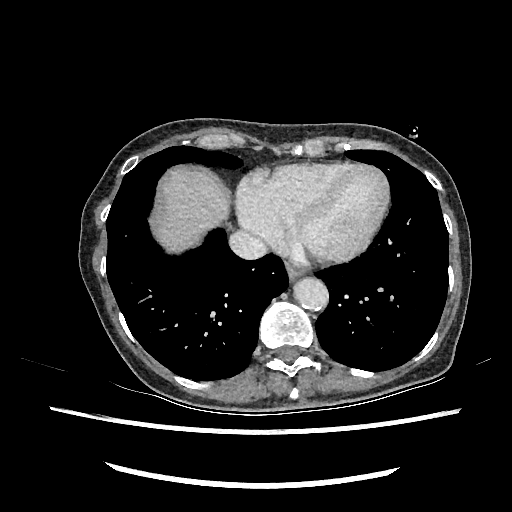 Liver | CT

liver:
  - 159, 170, 228, 249